Slice 36 of 103 | CT image

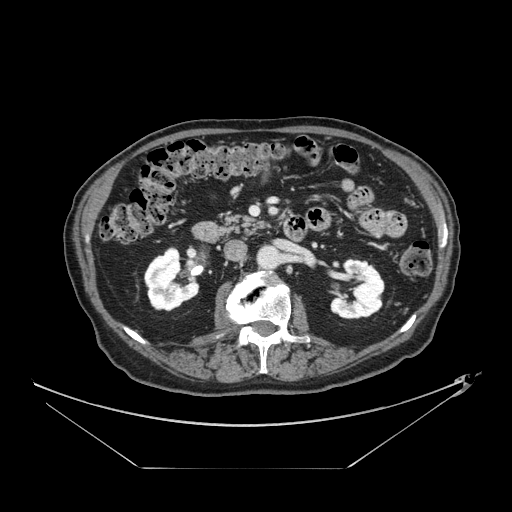
{"pancreas": ["220 215 263 235"]}